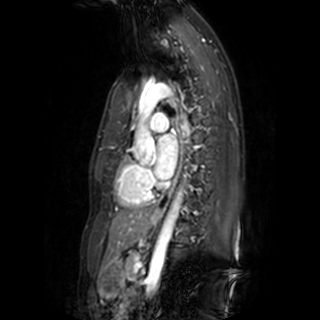
Cardiac, MRI slice

left atrium: rect(154, 134, 177, 179)